Head; Image size 240x240; Slice index 67
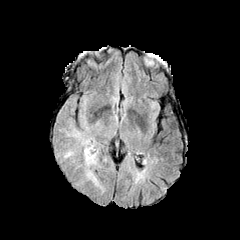
FLAIR MR image.
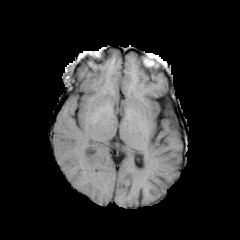
T1-weighted magnetic resonance of the same slice.
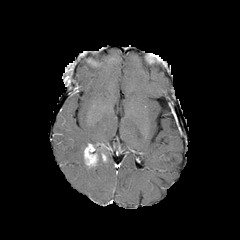
Post-contrast T1-weighted magnetic resonance.
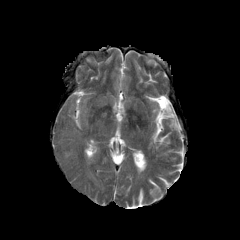
T2-weighted MR.
The edema is bounded by (73,121,105,191). The enhancing tumor appears at (84,144,96,166).